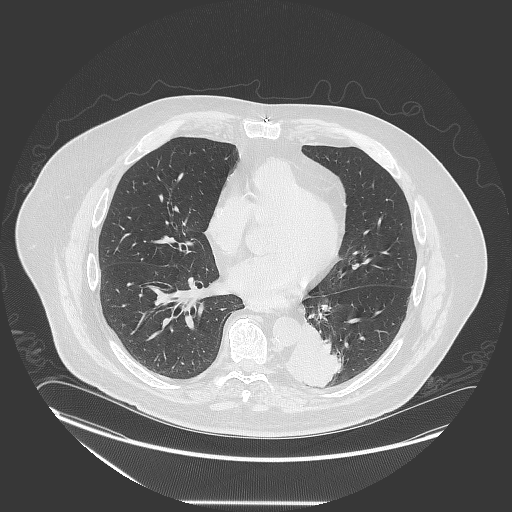

CT slice | Thorax
The lung tumor is located at bbox(287, 317, 348, 387).